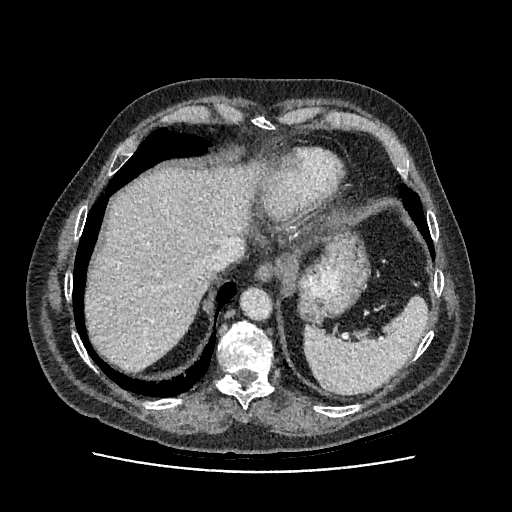

CT slice | 512x512
The liver appears at 85 165 261 370.